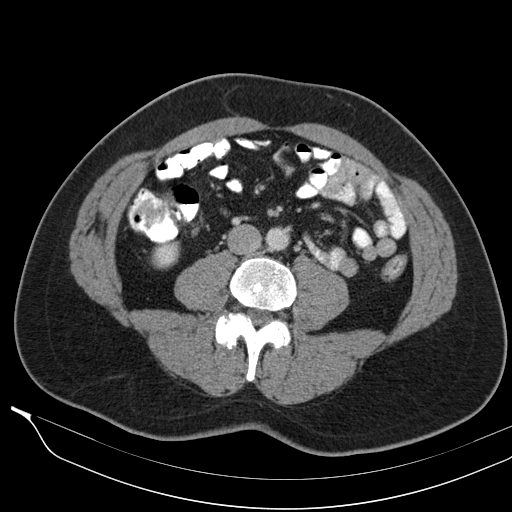

CT image.
{
  "colon_tumor": [
    "bbox=[135, 199, 166, 227]"
  ]
}